FLAIR magnetic resonance.
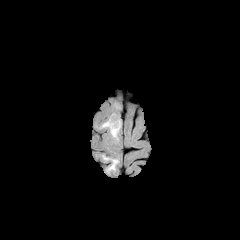
T1-weighted MRI.
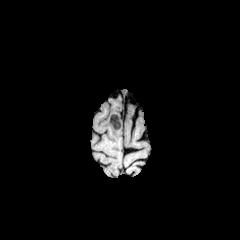
Post-contrast T1-weighted MR.
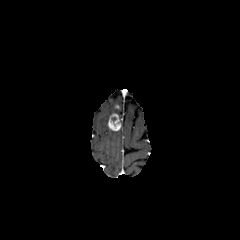
T2-weighted MR.
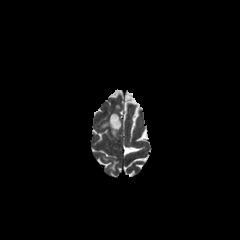
2 edema regions are bounded by x1=109 y1=130 x2=118 y2=139, x1=108 y1=159 x2=117 y2=170. The enhancing tumor appears at x1=108 y1=112 x2=122 y2=130.